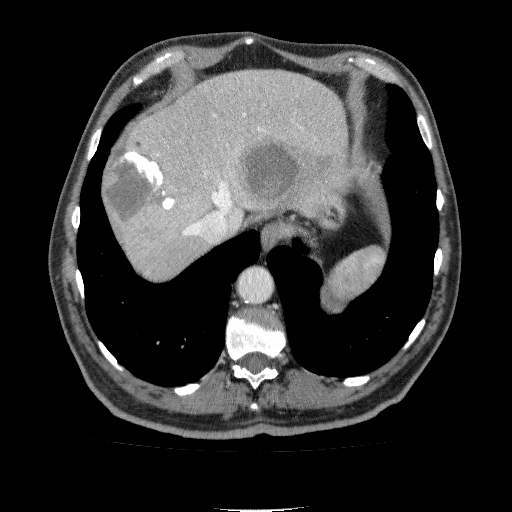

512x512; CT image
The liver lies within box(111, 70, 352, 279). 2 focal liver lesion regions are located at box(103, 147, 179, 225); box(236, 138, 331, 206).